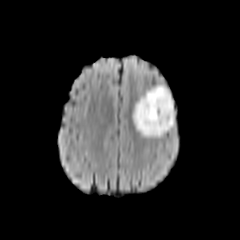
FLAIR MRI.
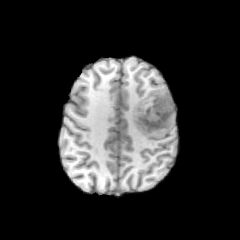
Same slice, T1-weighted MRI.
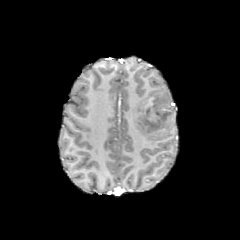
Post-contrast T1-weighted MR image.
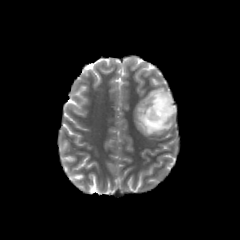
T2-weighted MR.
Head.
Findings:
• non-enhancing tumor core: <bbox>139, 91, 173, 131</bbox>
• edema: <bbox>131, 84, 176, 138</bbox>